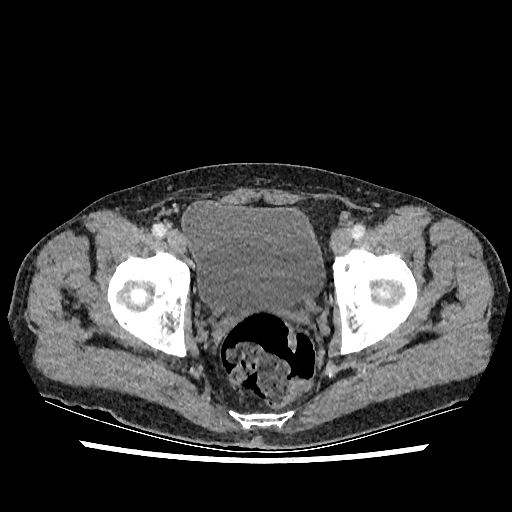

CT
Urinary bladder: [183, 200, 325, 332].